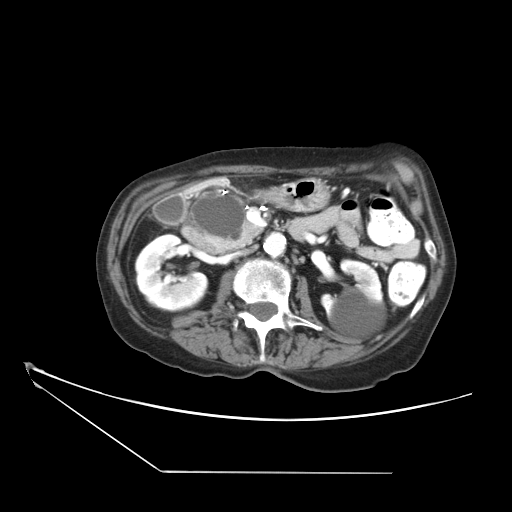
Abdomen; CT scan slice
{"pancreas": ["(x1=189, y1=188, x2=260, y2=253)"], "pancreatic_tumor": ["(x1=192, y1=196, x2=245, y2=240)"]}